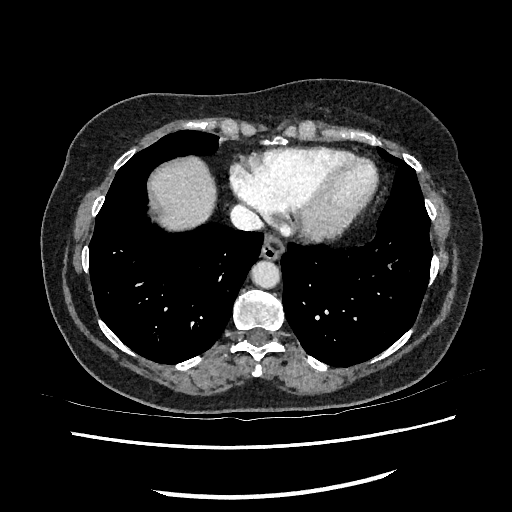 Image size 512x512; CT slice; Liver
{"liver": ["(150, 157, 214, 231)"]}